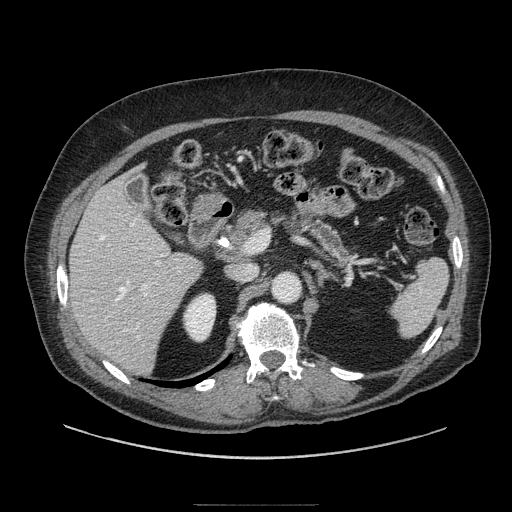
CT scan slice
Pancreas: bounding box l=287, t=209, r=356, b=265; l=233, t=211, r=266, b=245.